Field of view 378x378 mm, CT slice 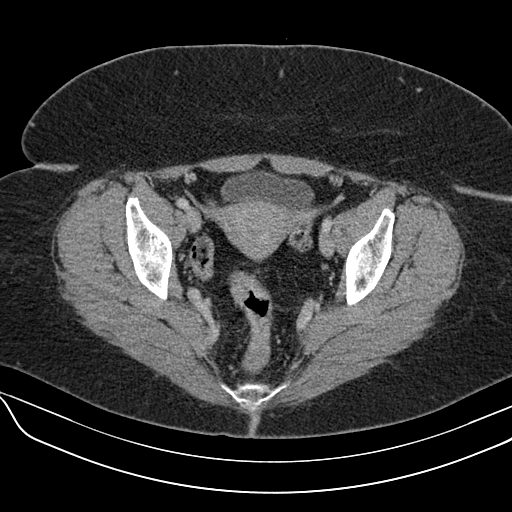

colon tumor: (left=229, top=273, right=269, bottom=304)